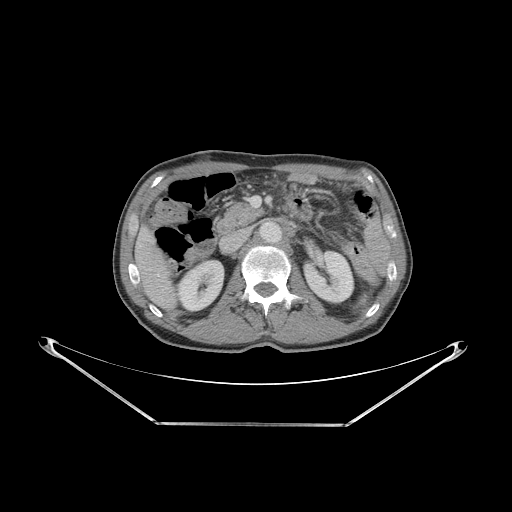 Liver | Computed tomography
<segmentation>
  <liver>box=[135, 226, 175, 310]</liver>
  <bone>box=[242, 247, 297, 314]; box=[366, 304, 378, 316]; box=[150, 306, 161, 316]</bone>
  <kidney>box=[305, 252, 352, 301]; box=[178, 261, 223, 310]</kidney>
</segmentation>